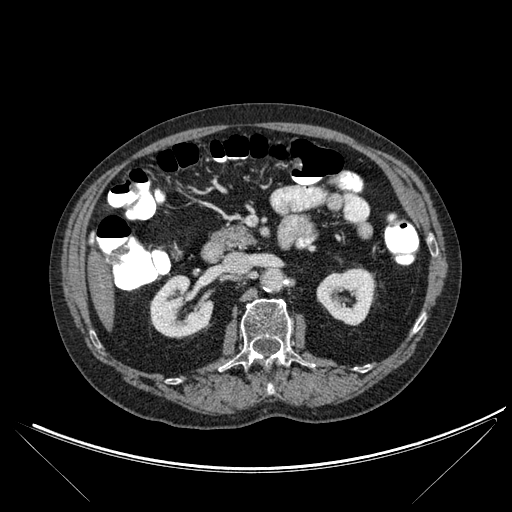
CT image; Liver

Segmented structures:
• liver: box(88, 250, 114, 330)
• kidney: box(317, 269, 373, 324); box(150, 275, 212, 337)
• bone: box(413, 317, 423, 331); box(355, 366, 366, 372); box(224, 299, 291, 367); box(267, 384, 273, 394)